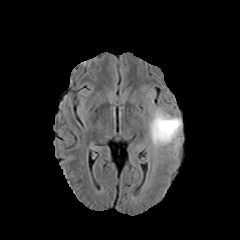
FLAIR magnetic resonance.
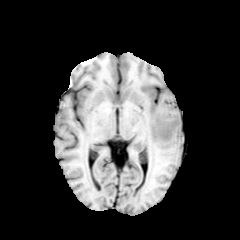
T1-weighted MR image.
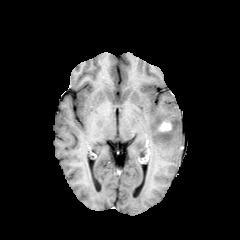
Post-contrast T1-weighted MR.
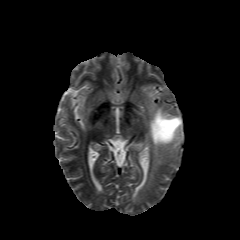
T2-weighted magnetic resonance of the same slice.
Head
edema:
  - l=140, t=94, r=183, b=161
non-enhancing_tumor_core:
  - l=156, t=132, r=171, b=139
  - l=159, t=119, r=175, b=131